Liver, CT slice, 512x512 px 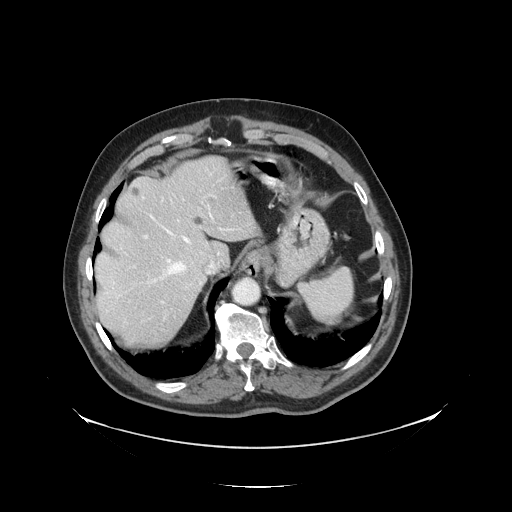 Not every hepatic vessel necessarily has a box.
Hepatic vessel: bounding box {"x1": 200, "y1": 277, "x2": 206, "y2": 285}, {"x1": 161, "y1": 302, "x2": 163, "y2": 303}, {"x1": 211, "y1": 262, "x2": 213, "y2": 264}, {"x1": 134, "y1": 265, "x2": 135, "y2": 266}, {"x1": 220, "y1": 229, "x2": 231, "y2": 231}, {"x1": 183, "y1": 236, "x2": 190, "y2": 242}, {"x1": 165, "y1": 311, "x2": 167, "y2": 316}, {"x1": 207, "y1": 205, "x2": 210, "y2": 210}, {"x1": 210, "y1": 214, "x2": 213, "y2": 221}, {"x1": 144, "y1": 236, "x2": 147, "y2": 238}, {"x1": 218, "y1": 253, "x2": 222, "y2": 255}, {"x1": 167, "y1": 260, "x2": 170, "y2": 262}, {"x1": 210, "y1": 194, "x2": 214, "y2": 196}.
Liver tumor: bounding box {"x1": 132, "y1": 187, "x2": 139, "y2": 196}.